T2-weighted MR.
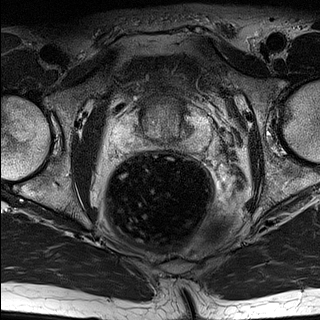
ADC MR.
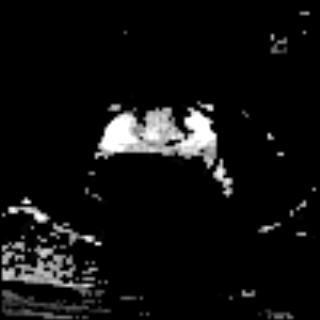
<segmentation>
  <prostate_transition_zone>left=138, top=108, right=187, bottom=140</prostate_transition_zone>
  <prostate_peripheral_zone>left=118, top=111, right=214, bottom=154</prostate_peripheral_zone>
</segmentation>